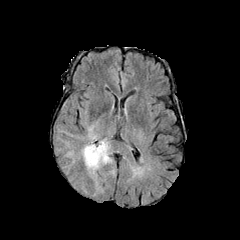
FLAIR MR.
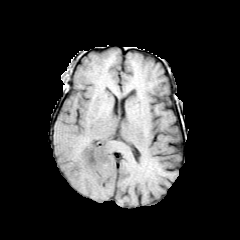
T1-weighted MRI.
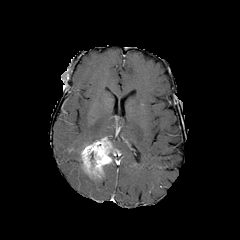
Post-contrast T1-weighted MR image.
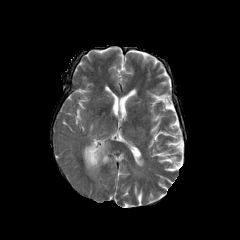
T2-weighted MR.
Brain.
The enhancing tumor lies within [80,137,112,180]. 2 edema regions appear at [71,120,101,161], [93,181,104,194].